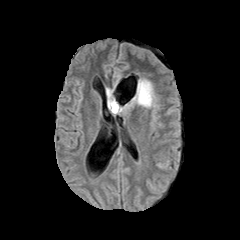
FLAIR magnetic resonance.
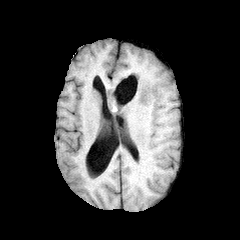
Same slice, T1-weighted magnetic resonance.
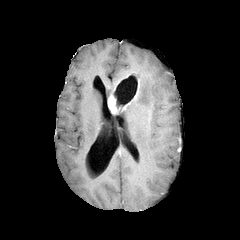
Same slice, post-contrast T1-weighted magnetic resonance.
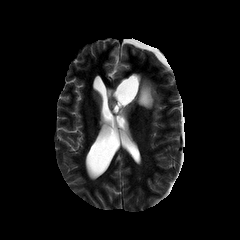
T2-weighted MR of the same slice.
Brain
enhancing tumor: bbox=[108, 93, 119, 113] | edema: bbox=[123, 76, 156, 113]; bbox=[106, 87, 133, 105]